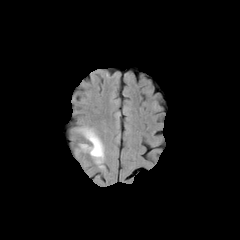
FLAIR MR image.
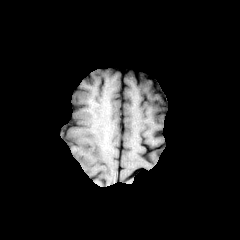
T1-weighted magnetic resonance.
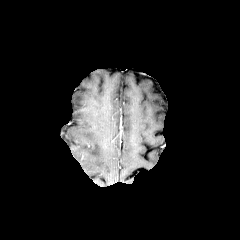
Post-contrast T1-weighted magnetic resonance.
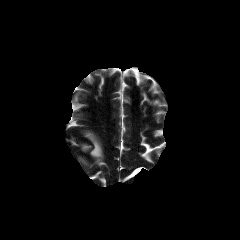
T2-weighted MR.
Brain
edema: x1=82 y1=131 x2=103 y2=157